CT image. 512x512 px. Slice 11/89.

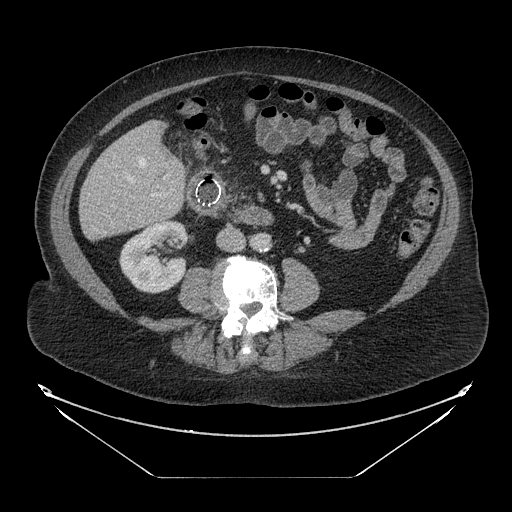
Segmented structures:
• pancreas: 223,197,233,206